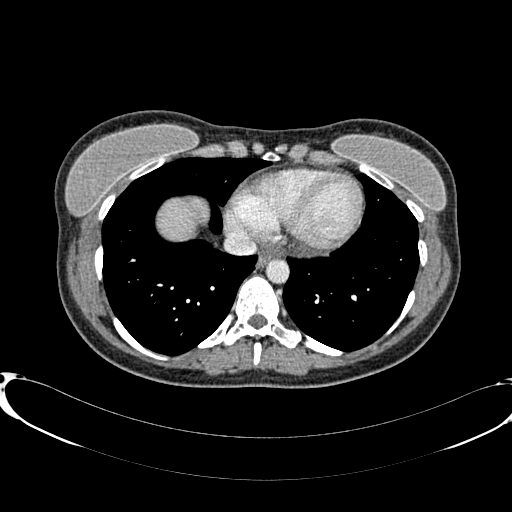 Liver; CT scan slice

Segmented structures:
* liver: (left=158, top=199, right=207, bottom=239)